Computed tomography. Slice 398/756. 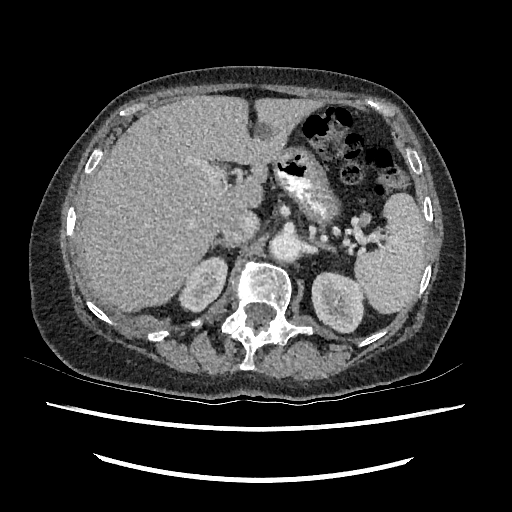

2 kidney regions are located at x1=180, y1=258, x2=226, y2=310; x1=312, y1=273, x2=363, y2=332. The liver is at x1=85, y1=96, x2=324, y2=311. The hepatic lesion lies within x1=255, y1=123, x2=270, y2=137.